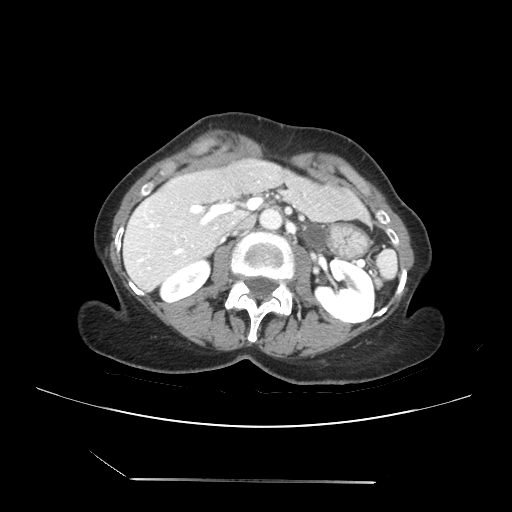

Abdomen | CT scan slice

Pancreatic tumor: bounding box rect(302, 223, 327, 250).
Pancreas: bounding box rect(313, 227, 331, 252); rect(301, 219, 317, 234).